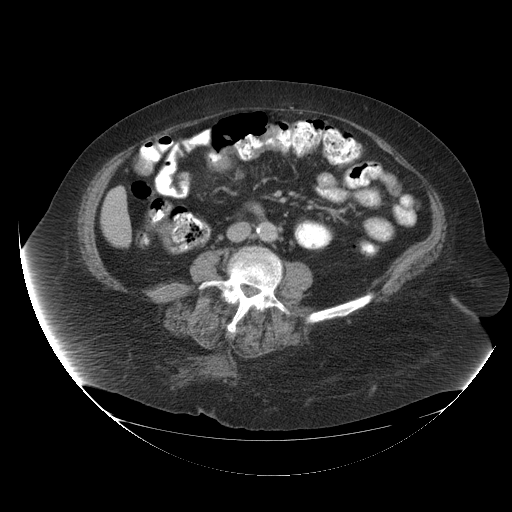

CT scan slice | 512x512 px

Colon tumor: bounding box (209,156,229,168).